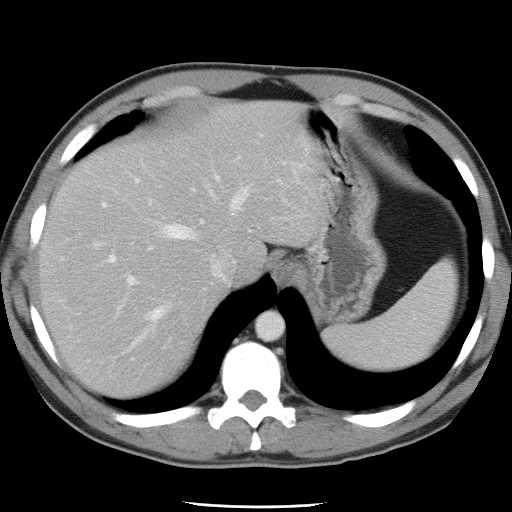 Liver, Computed tomography
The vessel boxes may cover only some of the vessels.
14 hepatic vessel regions appear at 101, 201, 106, 207; 159, 223, 197, 239; 149, 247, 151, 248; 211, 255, 225, 280; 145, 304, 166, 322; 210, 190, 212, 194; 136, 180, 138, 181; 230, 187, 249, 215; 215, 176, 217, 178; 132, 330, 147, 345; 200, 219, 203, 223; 107, 254, 116, 262; 95, 244, 100, 247; 126, 275, 137, 285.